Brain
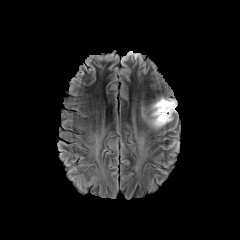
FLAIR MR.
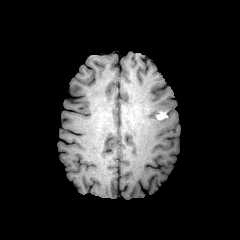
Same slice, T1-weighted MRI.
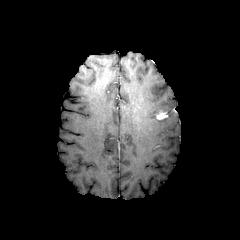
Post-contrast T1-weighted magnetic resonance.
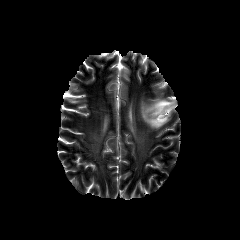
Same slice, T2-weighted MRI.
The enhancing tumor is bounded by {"x1": 156, "y1": 112, "x2": 167, "y2": 119}. The edema is at {"x1": 141, "y1": 97, "x2": 176, "y2": 130}.